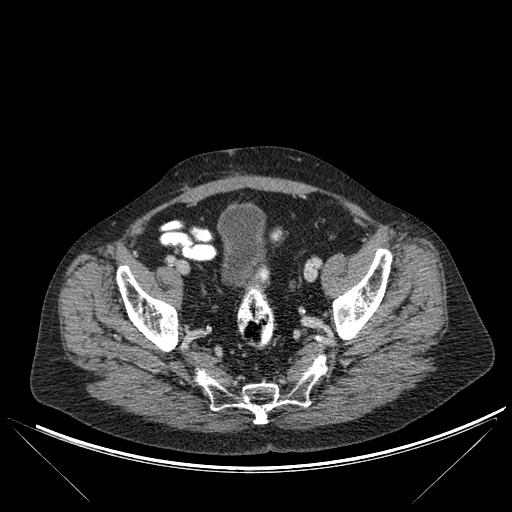 CT slice
Bone: (333, 248, 391, 339), (196, 355, 326, 423), (116, 265, 177, 351).